FLAIR MR image.
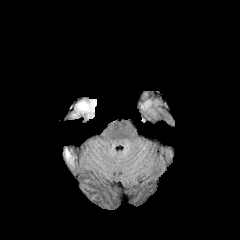
T1-weighted MRI.
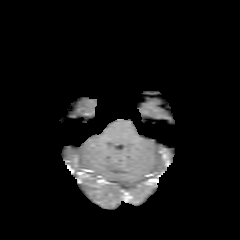
Post-contrast T1-weighted MR image.
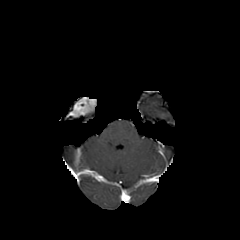
T2-weighted MR.
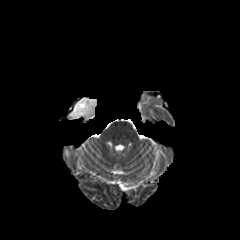
240x240
The enhancing tumor appears at <bbox>70, 98, 96, 117</bbox>.